MR, Image width 35 mm
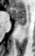
{
  "posterior_hippocampus": [
    "bbox(19, 24, 25, 25)"
  ],
  "anterior_hippocampus": [
    "bbox(10, 7, 26, 23)"
  ]
}